320x320 | Slice index 92 | Cardiac | MR image
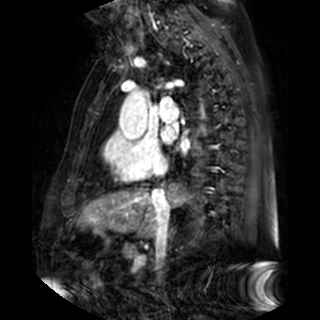

Left atrium: bounding box <box>180,142,190,150</box>, <box>162,126,174,142</box>.